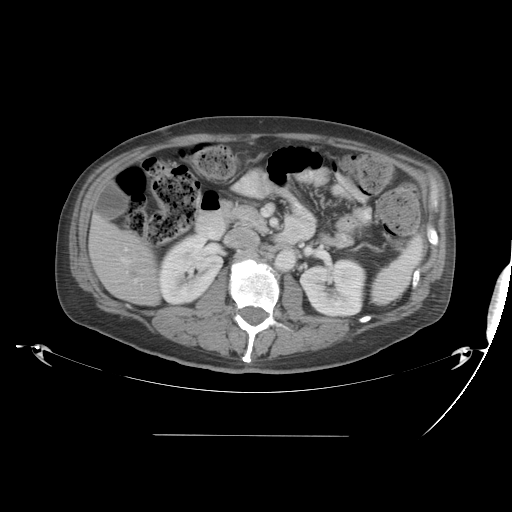

CT image.
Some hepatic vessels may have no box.
• hepatic vessel: x1=121 y1=257 x2=130 y2=264, x1=134 y1=279 x2=137 y2=282
• liver tumor: x1=128 y1=269 x2=135 y2=277